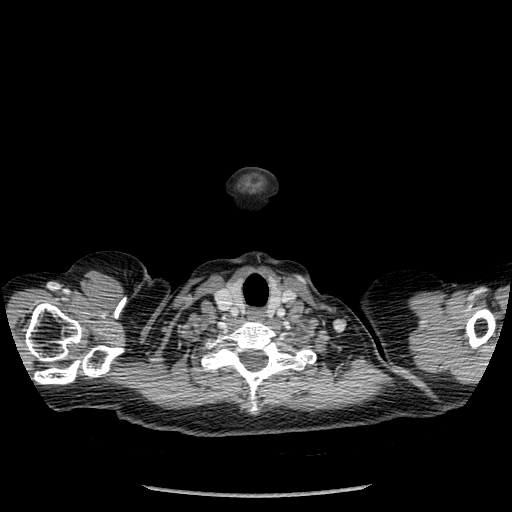

CT
bone:
  - x1=190 y1=324 x2=317 y2=414
  - x1=82 y1=345 x2=119 y2=376
  - x1=37 y1=364 x2=80 y2=382
  - x1=470 y1=312 x2=491 y2=347
  - x1=26 y1=304 x2=83 y2=361